Field of view 38 mm wide, 1.00 mm slice spacing | Medial temporal lobe | MR image
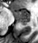 * posterior hippocampus: [18, 20, 29, 25]
* anterior hippocampus: [13, 11, 29, 19]